Slice index 465; Field of view 351 mm wide, 1.00 mm slice spacing; CT image; 512x512; Chest
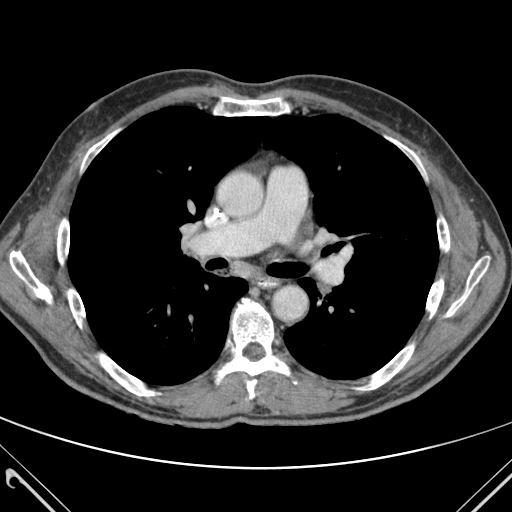 bone: 214, 97, 291, 116; 82, 131, 116, 167; 99, 354, 154, 395; 446, 256, 489, 316; 426, 279, 443, 317; 57, 219, 69, 264; 437, 218, 449, 251; 247, 380, 256, 398; 217, 298, 289, 381; 388, 137, 422, 167; 367, 345, 413, 389; 68, 289, 85, 327; 10, 251, 51, 302 | lung: 68, 106, 438, 384